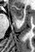 Hippocampus; MRI

anterior hippocampus: (left=12, top=5, right=24, bottom=19)